Slice 128 of 155, 240x240
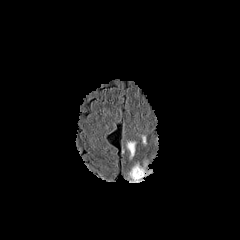
FLAIR MRI.
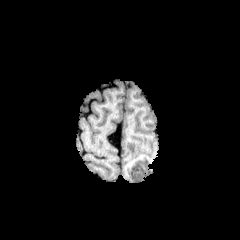
Same slice, T1-weighted MR.
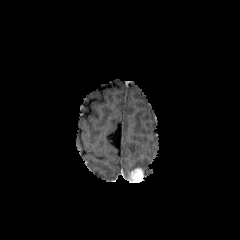
Same slice, post-contrast T1-weighted MRI.
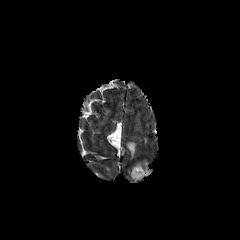
T2-weighted MR.
The edema appears at box(126, 141, 135, 158). The enhancing tumor is located at box(127, 168, 143, 182).